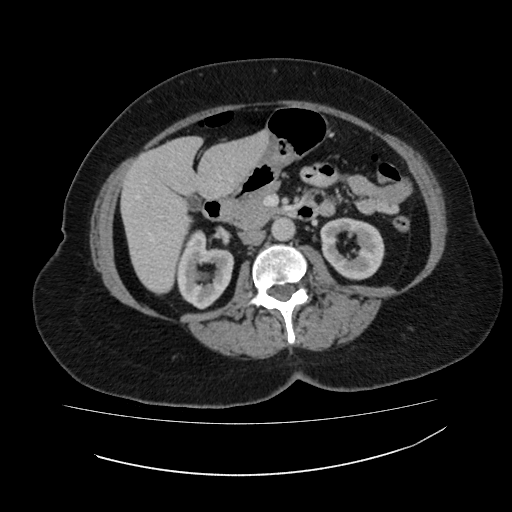
CT scan slice

liver: box(121, 130, 268, 292) | kidney: box(175, 230, 232, 307); box(321, 218, 383, 279)